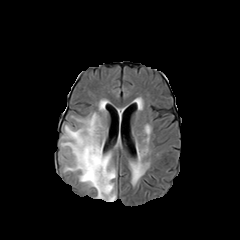
FLAIR MRI.
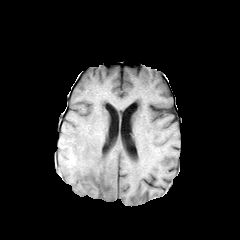
T1-weighted MR.
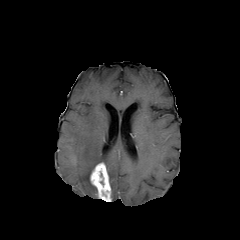
Post-contrast T1-weighted MR.
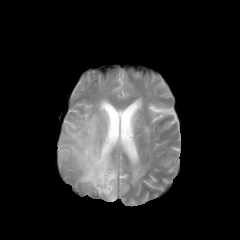
Same slice, T2-weighted MR.
Enhancing tumor — region(90, 162, 111, 201).
Edema — region(132, 163, 142, 180); region(59, 99, 116, 201).